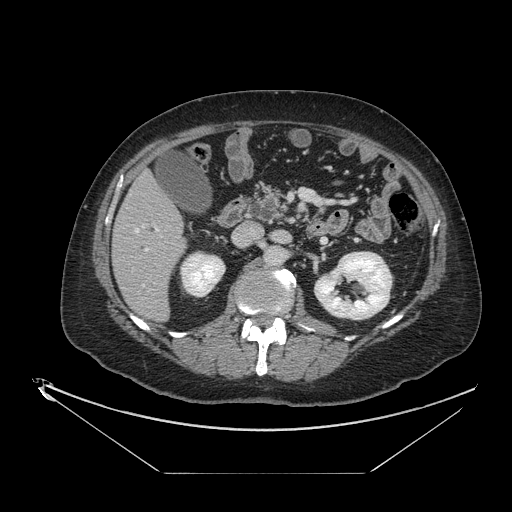 Computed tomography
Segmented structures:
* pancreatic tumor: (263, 199, 275, 209)
* pancreas: (259, 188, 284, 220)